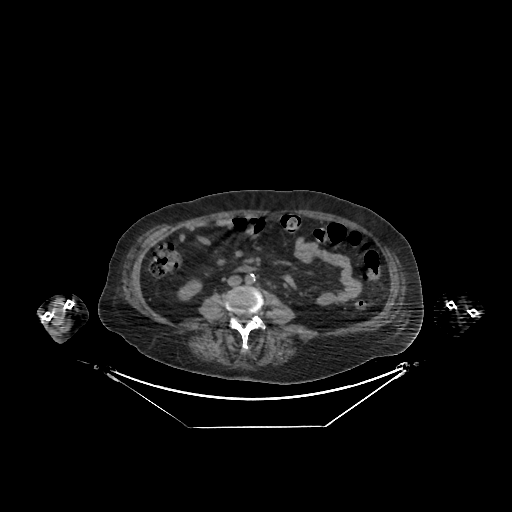
CT image
Kidney: 177,280,201,300.